Liver. Slice index 22. CT scan slice. 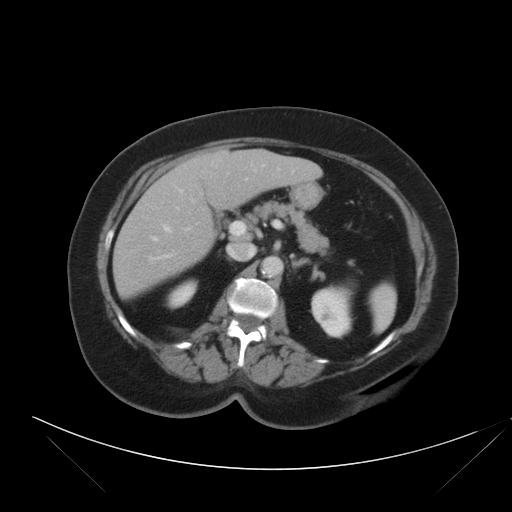

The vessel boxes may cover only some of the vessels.
Hepatic vessel at bbox=[173, 183, 183, 194]; bbox=[251, 163, 257, 171]; bbox=[148, 254, 171, 261]; bbox=[196, 222, 198, 224]; bbox=[185, 227, 190, 230]; bbox=[292, 170, 294, 173]; bbox=[152, 237, 157, 241]; bbox=[262, 165, 263, 166]; bbox=[176, 207, 178, 208]; bbox=[245, 178, 247, 180]; bbox=[163, 224, 171, 232].